Brain, Slice index 37
FLAIR MR.
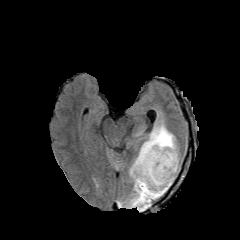
T1-weighted MRI.
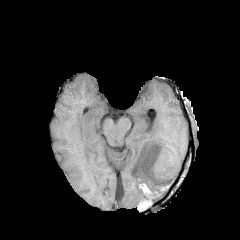
Post-contrast T1-weighted magnetic resonance.
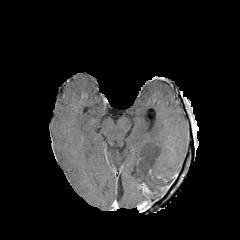
T2-weighted MR.
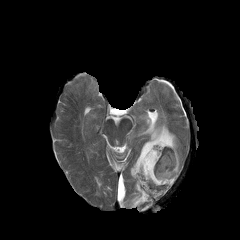
non-enhancing tumor core: 145,157,173,189 | edema: 118,117,180,210; 118,181,123,196